Image size 512x512 | Field of view 407 mm wide, 1.50 mm slice spacing | Computed tomography
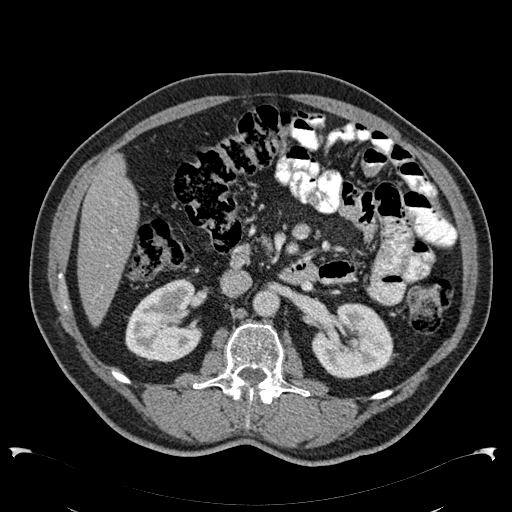 {"kidney": ["bbox=[312, 304, 392, 378]", "bbox=[125, 279, 206, 361]"], "liver": ["bbox=[78, 154, 139, 324]"]}